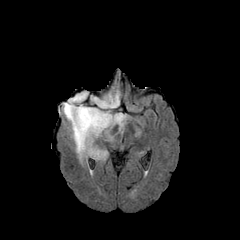
FLAIR MR.
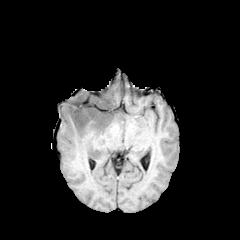
Same slice, T1-weighted MR.
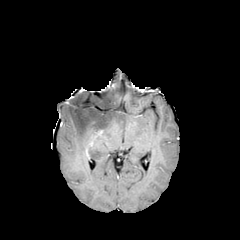
Same slice, post-contrast T1-weighted MRI.
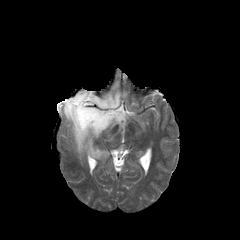
Same slice, T2-weighted magnetic resonance.
Brain
edema: [60,91,126,159] | non-enhancing tumor core: [66,95,109,128]